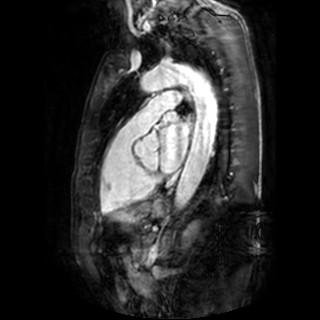 MR
The left atrium lies within 159, 112, 188, 172.